Head, Slice index 73, 240x240
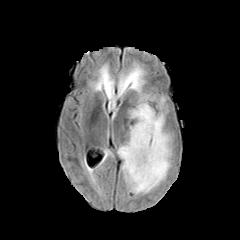
FLAIR MR image.
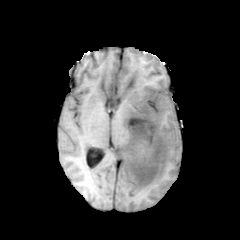
Same slice, T1-weighted MRI.
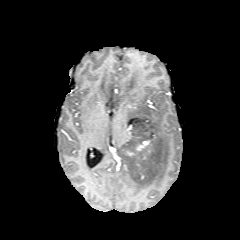
Post-contrast T1-weighted MRI of the same slice.
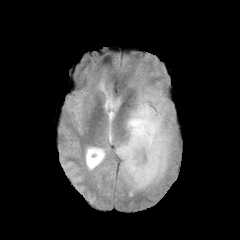
T2-weighted magnetic resonance.
Non-enhancing tumor core: 124,100,167,190.
Enhancing tumor: 137,140,150,150.
Edema: 117,64,173,194; 101,84,116,107; 136,150,150,163.